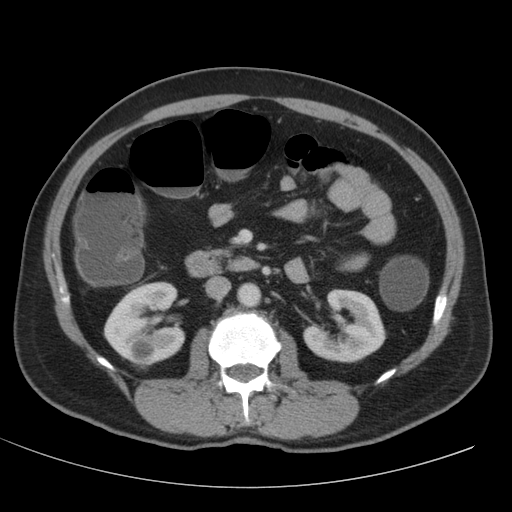
CT slice
Kidney: bbox=[304, 290, 384, 361]; bbox=[104, 282, 184, 363].